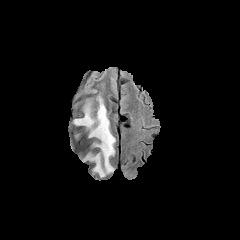
FLAIR MRI.
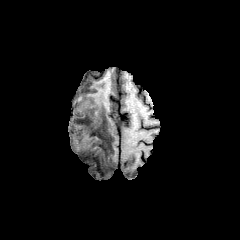
T1-weighted magnetic resonance.
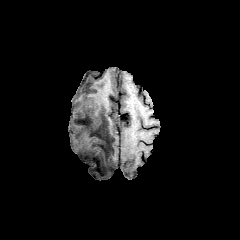
Post-contrast T1-weighted MR image.
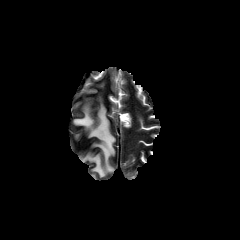
T2-weighted MRI of the same slice.
240x240 px
Annotated regions:
- edema: <box>74,97,115,176</box>